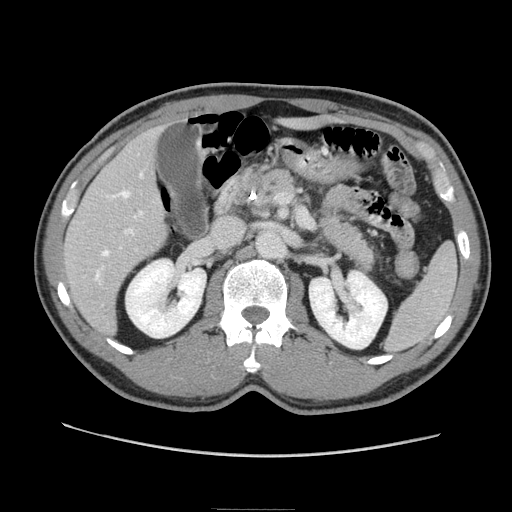

CT slice
{
  "pancreas": [
    "box(250, 169, 297, 207)",
    "box(316, 211, 379, 274)"
  ]
}